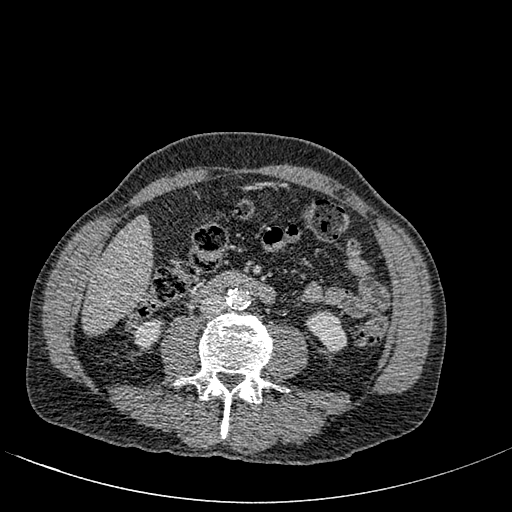

Computed tomography, 512x512
Kidney = [135, 321, 161, 348], [307, 312, 346, 350].
Liver = [83, 216, 151, 332].